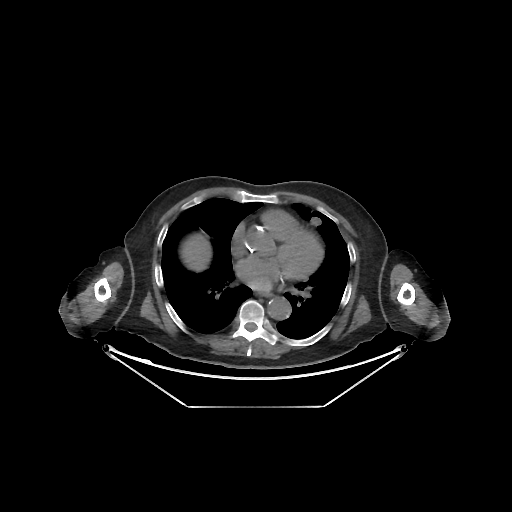

CT image
Lung — bbox(276, 203, 349, 339); bbox(161, 197, 263, 334).
Liver — bbox(183, 236, 209, 269).
Bone — bbox(155, 266, 162, 285); bbox(94, 278, 110, 301); bbox(287, 327, 329, 345); bbox(341, 285, 351, 304); bbox(241, 191, 276, 202); bbox(397, 283, 414, 305); bbox(166, 304, 183, 329); bbox(232, 300, 277, 344); bbox(158, 227, 165, 244).